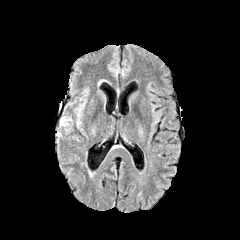
FLAIR magnetic resonance.
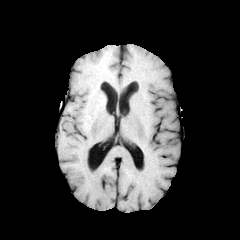
T1-weighted magnetic resonance.
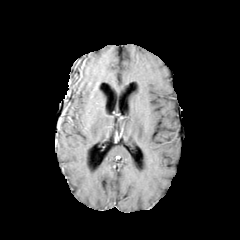
Same slice, post-contrast T1-weighted MR.
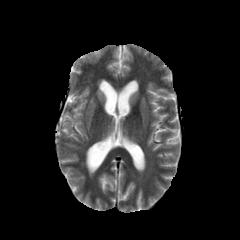
Same slice, T2-weighted MRI.
Edema = 58,90,86,140.